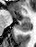 Hippocampus, MRI
Annotated regions:
- anterior hippocampus: (left=13, top=13, right=14, bottom=16), (left=21, top=18, right=29, bottom=19)
- posterior hippocampus: (left=16, top=20, right=30, bottom=31)